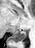
MR image

Posterior hippocampus: x1=10, y1=31, x2=26, y2=41.